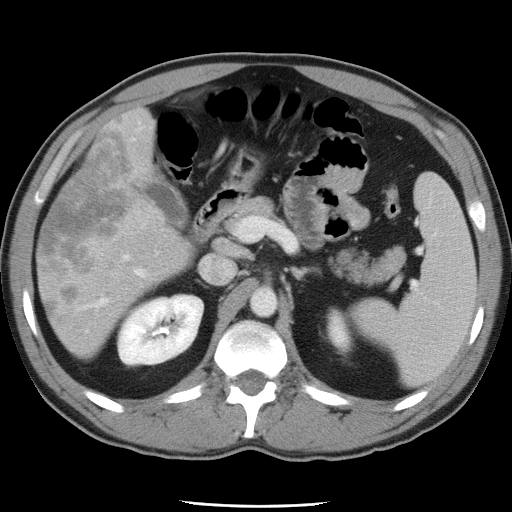

CT
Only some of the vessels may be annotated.
hepatic_vessel:
  - [x1=239, y1=217, x2=255, y2=239]
  - [x1=135, y1=269, x2=142, y2=274]
  - [x1=91, y1=298, x2=105, y2=306]
  - [x1=123, y1=255, x2=127, y2=258]